Field of view 240 mm wide, 1.00 mm slice spacing.
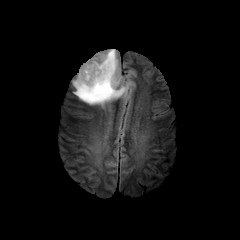
FLAIR MRI.
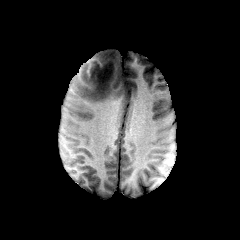
T1-weighted magnetic resonance.
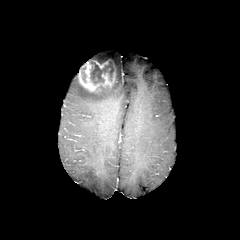
Post-contrast T1-weighted MR.
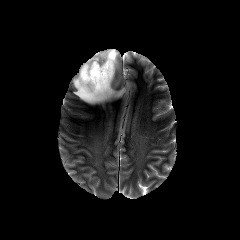
T2-weighted MR image.
<segmentation>
  <enhancing_tumor><box>102,74,111,86</box>, <box>79,62,100,91</box></enhancing_tumor>
  <edema><box>72,49,129,106</box></edema>
  <non-enhancing_tumor_core><box>81,66,86,82</box>, <box>89,59,116,94</box></non-enhancing_tumor_core>
</segmentation>